Image size 512x512, CT image
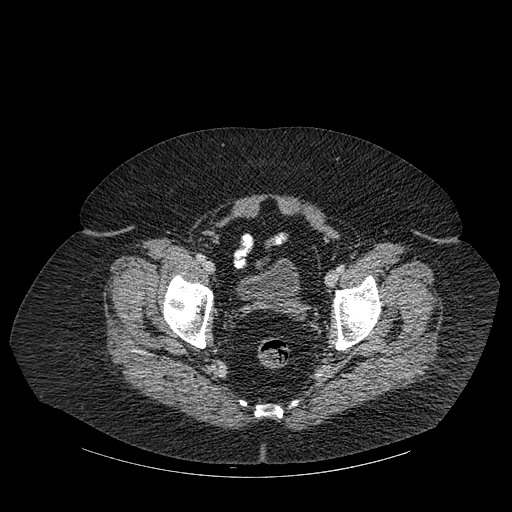
Urinary bladder: bounding box bbox=[236, 258, 300, 315].
Bone: bounding box bbox=[163, 275, 212, 348]; bbox=[334, 276, 380, 349]; bbox=[255, 405, 282, 417].